Liver. Image width 380 mm. Slice 477/871. 512x512. Computed tomography.
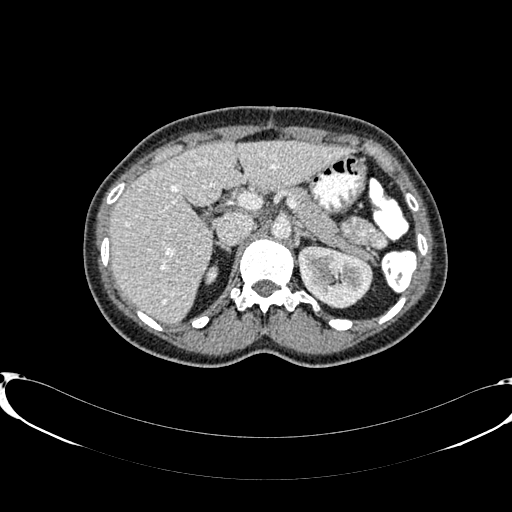 <segmentation>
  <kidney>x1=300, y1=248, x2=370, y2=308</kidney>
  <liver>x1=108, y1=141, x2=352, y2=322</liver>
</segmentation>